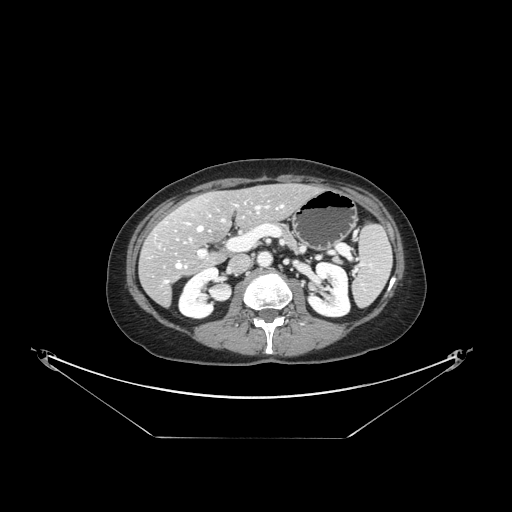

CT scan slice; Liver; 512x512
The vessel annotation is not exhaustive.
Segmented structures:
* hepatic vessel: (257, 207, 259, 208), (198, 226, 202, 230)